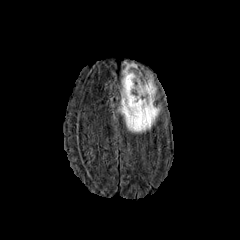
FLAIR MR.
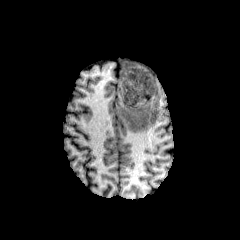
T1-weighted MR.
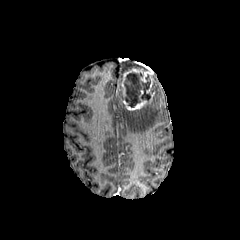
Same slice, post-contrast T1-weighted MRI.
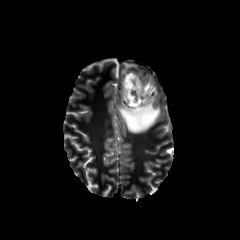
T2-weighted MRI.
Edema: bounding box box(122, 62, 136, 73); box(118, 99, 161, 133).
Non-enhancing tumor core: bounding box box(140, 80, 150, 100); box(124, 73, 141, 107).
Enhancing tumor: bounding box box(121, 66, 154, 110).